CT slice | Slice 44/76 | Abdomen 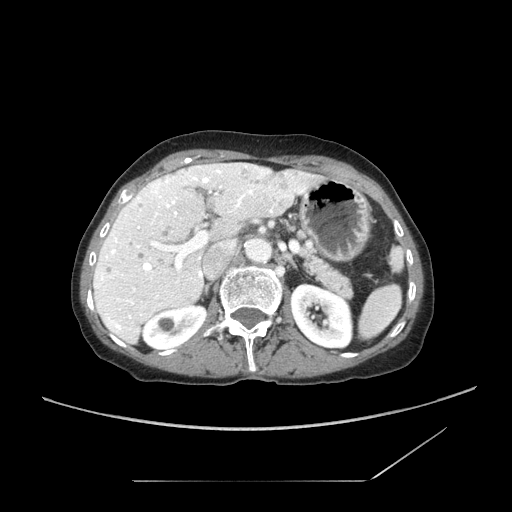

{
  "pancreas": [
    "l=301, t=248, r=351, b=296"
  ]
}